Image size 320x320, MR image, Field of view 400 mm wide, 1.37 mm slice spacing, Cardiac
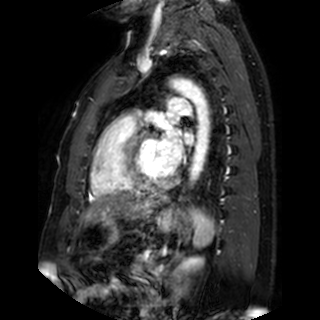

<segmentation>
  <left_atrium>(167, 111, 178, 122), (162, 126, 183, 165), (185, 132, 194, 144)</left_atrium>
</segmentation>